FLAIR magnetic resonance.
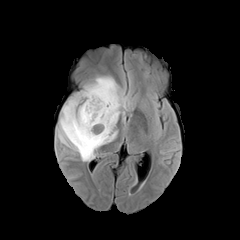
T1-weighted MR.
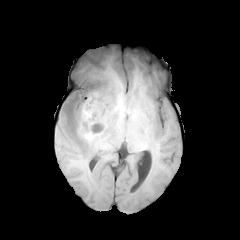
Post-contrast T1-weighted magnetic resonance.
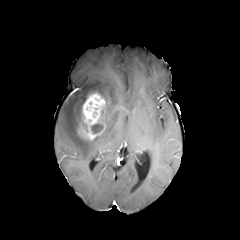
T2-weighted MRI.
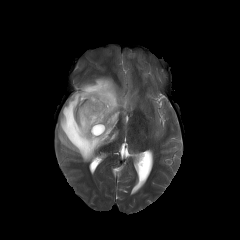
Brain
Findings:
• edema: (left=55, top=76, right=131, bottom=161)
• non-enhancing tumor core: (left=90, top=105, right=106, bottom=134), (left=79, top=122, right=87, bottom=132)
• enhancing tumor: (left=82, top=93, right=105, bottom=140)